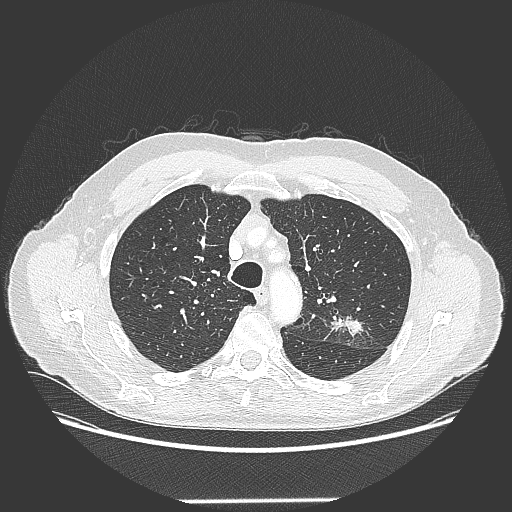 Thorax, CT scan slice
The lung tumor is located at 329, 314, 363, 337.